FLAIR MR image.
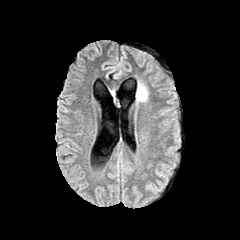
T1-weighted MRI.
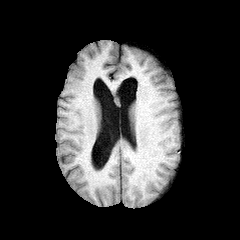
Post-contrast T1-weighted MR image.
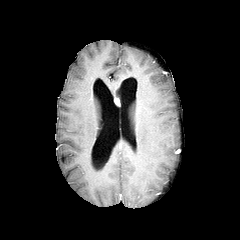
T2-weighted MR.
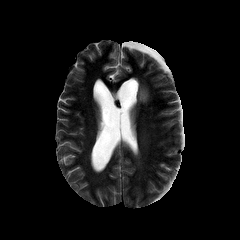
edema: 136 83 148 103